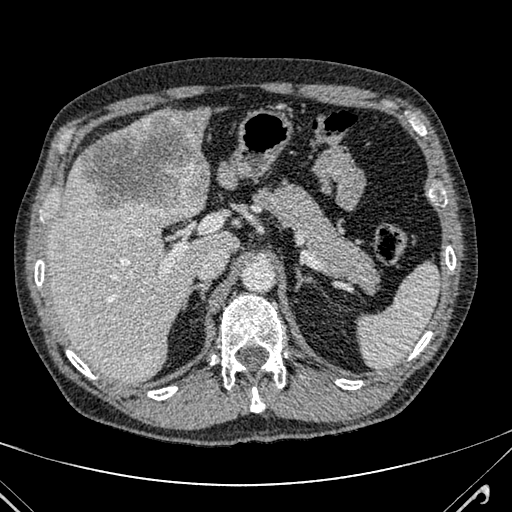 CT | Abdomen
Liver — 154 106 214 152, 109 114 153 139, 47 159 237 382, 219 164 236 187.
Hepatic lesion — 79 113 208 209, 58 241 65 250.